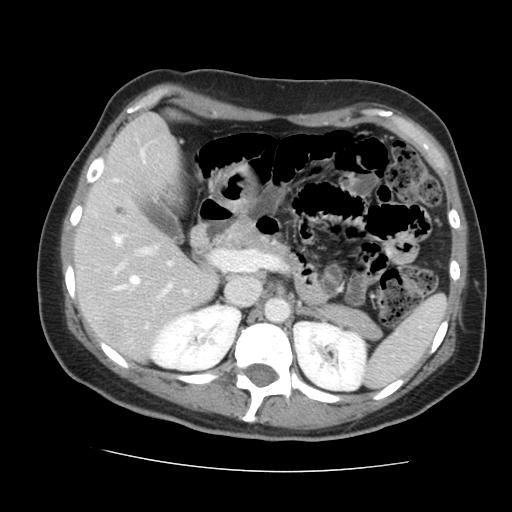

CT image; Liver
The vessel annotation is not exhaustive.
Segmented structures:
- liver tumor: (108, 327, 115, 337)
- hepatic vessel: (140, 249, 150, 253), (115, 287, 123, 289), (130, 276, 138, 284), (114, 268, 119, 273), (167, 262, 170, 264), (114, 236, 121, 244), (161, 285, 170, 295)